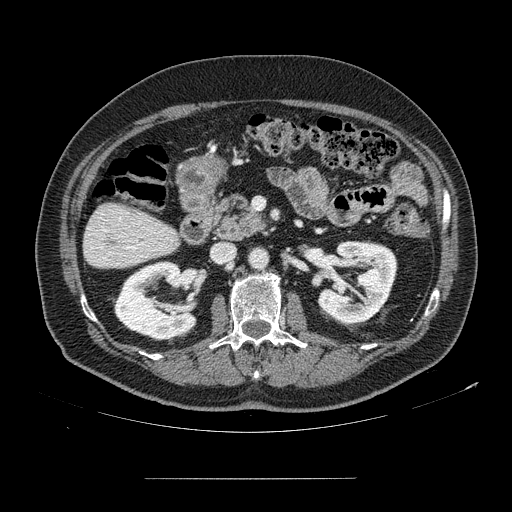 Computed tomography
The pancreas is at <box>215,194,265,241</box>.